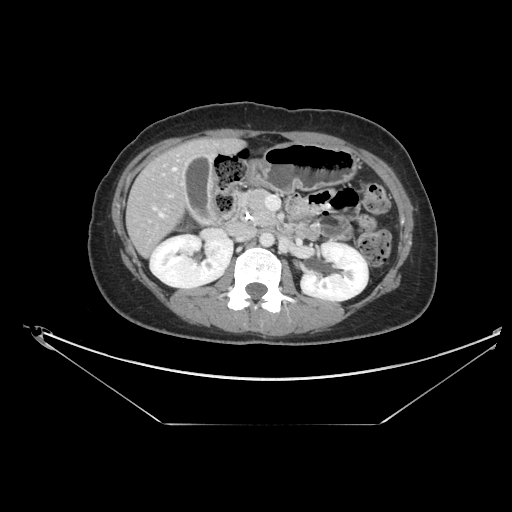 CT, 512x512

pancreas: left=241, top=190, right=277, bottom=226 | pancreatic tumor: left=251, top=194, right=265, bottom=214